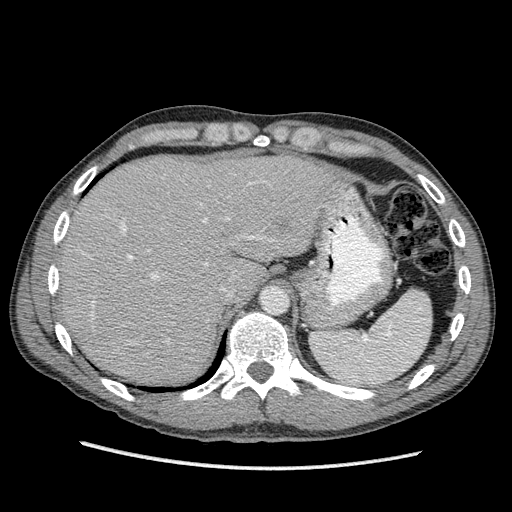 Computed tomography. Abdomen.
Findings:
* hepatic lesion: <bbox>275, 215, 291, 232</bbox>
* liver: <bbox>56, 150, 338, 385</bbox>